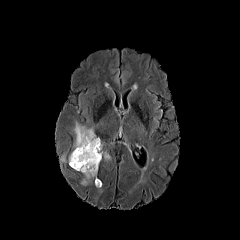
FLAIR MR.
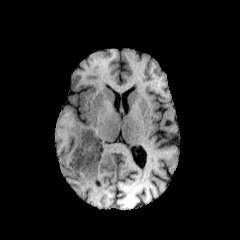
Same slice, T1-weighted magnetic resonance.
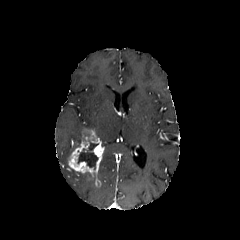
Post-contrast T1-weighted MR image.
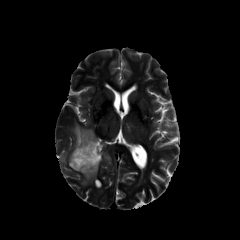
Same slice, T2-weighted MR.
Head | 240x240
Edema: bounding box bbox(72, 122, 89, 150); bbox(81, 172, 95, 185).
Non-enhancing tumor core: bounding box bbox(77, 143, 98, 167).
Enhancing tumor: bounding box bbox(68, 129, 104, 186).